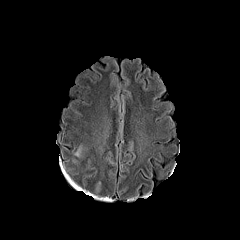
FLAIR MRI.
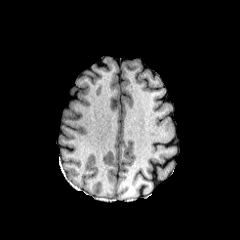
Same slice, T1-weighted magnetic resonance.
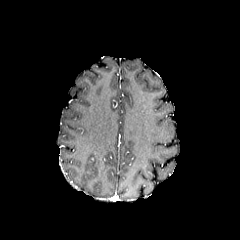
Post-contrast T1-weighted MR image of the same slice.
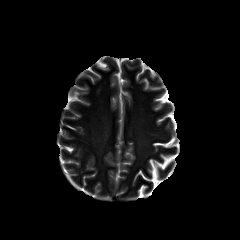
Same slice, T2-weighted MR image.
Brain
{"edema": ["l=74, t=146, r=81, b=158"]}